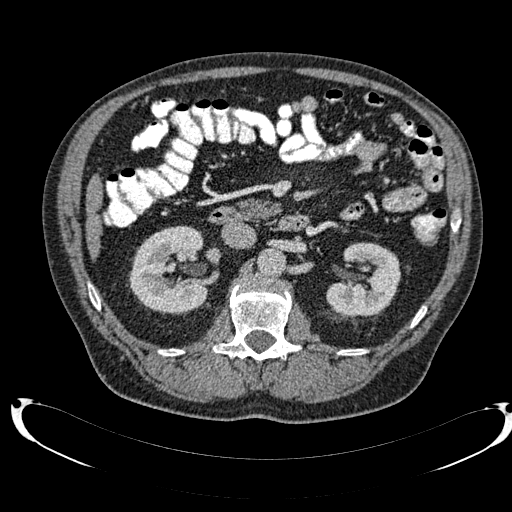

CT slice; Abdomen

kidney: 129,226,220,313; 326,243,400,316 | liver: 86,175,102,258